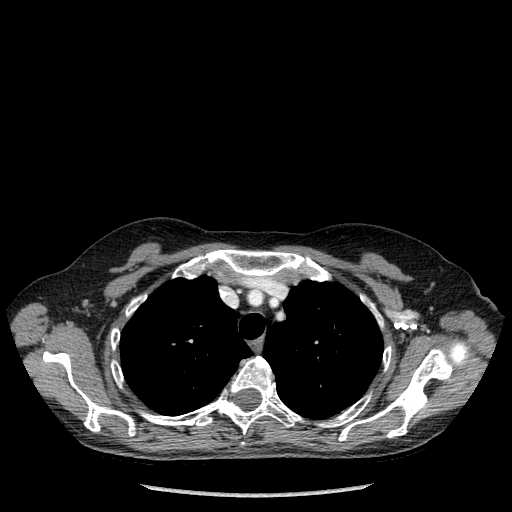

Thorax, CT slice
lung: l=263, t=280, r=383, b=418; l=120, t=275, r=264, b=415 | bone: l=140, t=356, r=304, b=434; l=110, t=328, r=119, b=349; l=317, t=340, r=470, b=441; l=111, t=360, r=123, b=387; l=383, t=346, r=391, b=370; l=360, t=295, r=383, b=327; l=125, t=294, r=146, b=316; l=172, t=249, r=329, b=281; l=42, t=351, r=135, b=436